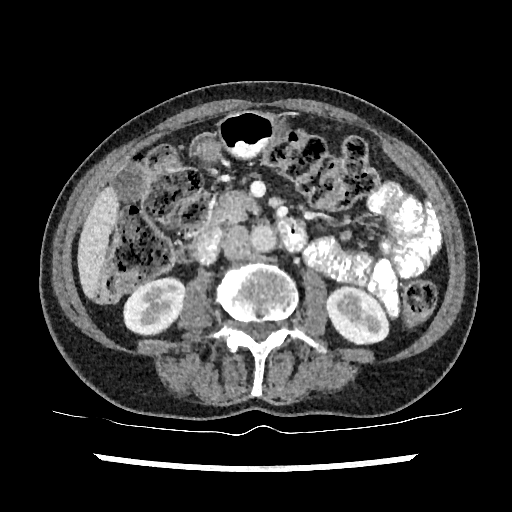

512x512 px. CT image.
<segmentation>
  <liver>{"x1": 79, "y1": 189, "x2": 117, "y2": 296}</liver>
  <kidney>{"x1": 124, "y1": 279, "x2": 184, "y2": 333}, {"x1": 327, "y1": 288, "x2": 387, "y2": 343}</kidney>
</segmentation>